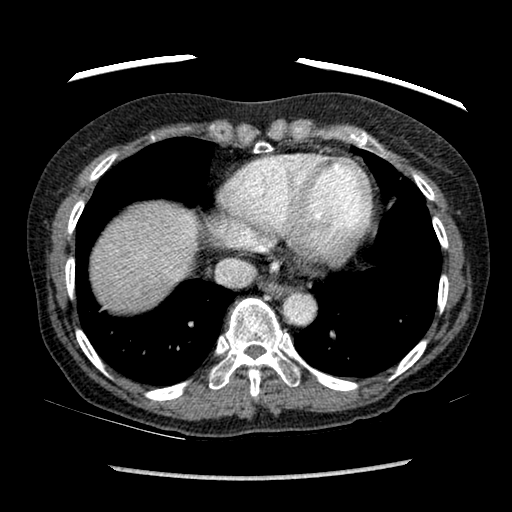
CT image
Annotated regions:
* liver: region(93, 205, 197, 311)